FLAIR MRI.
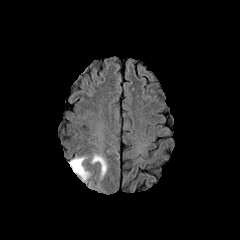
T1-weighted MR image.
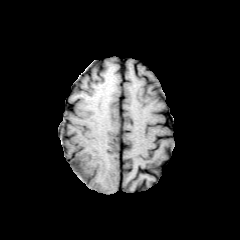
Post-contrast T1-weighted magnetic resonance.
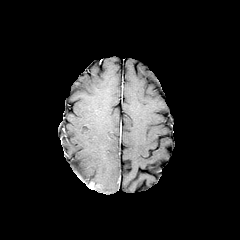
T2-weighted MR.
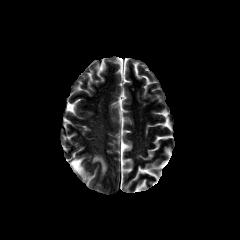
240x240 px. Brain.
<segmentation>
  <edema>[91, 153, 107, 177], [69, 156, 90, 181]</edema>
</segmentation>